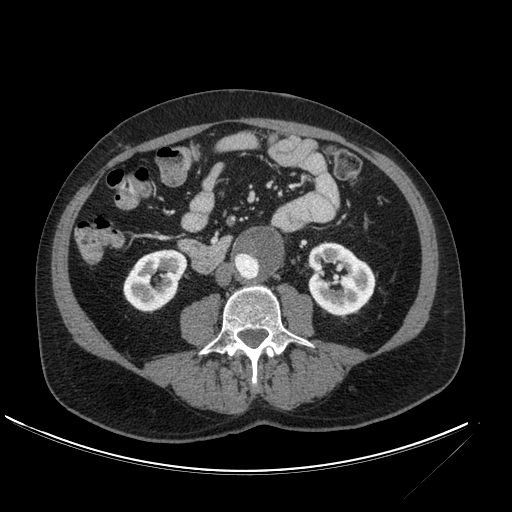
512x512; Computed tomography
Kidney at bbox(124, 250, 186, 310); bbox(309, 243, 374, 314).